CT scan slice. Slice 393 of 836. 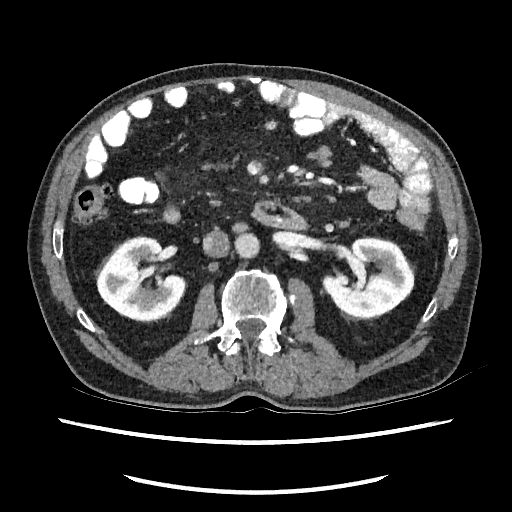 Kidney: bounding box x1=97 y1=236 x2=185 y2=321, x1=324 y1=238 x2=413 y2=319.